FLAIR MR.
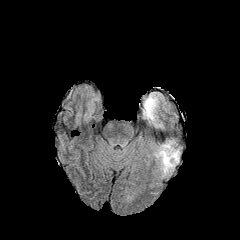
T1-weighted MR image.
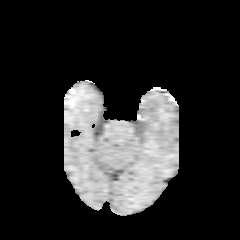
Post-contrast T1-weighted MR image.
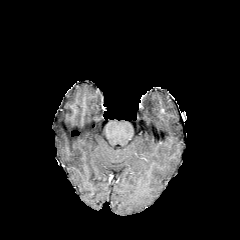
T2-weighted MR.
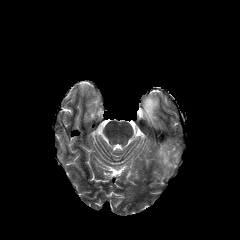
Head
- edema: [x1=141, y1=92, x2=166, y2=128], [x1=153, y1=140, x2=182, y2=179]